Liver, Computed tomography 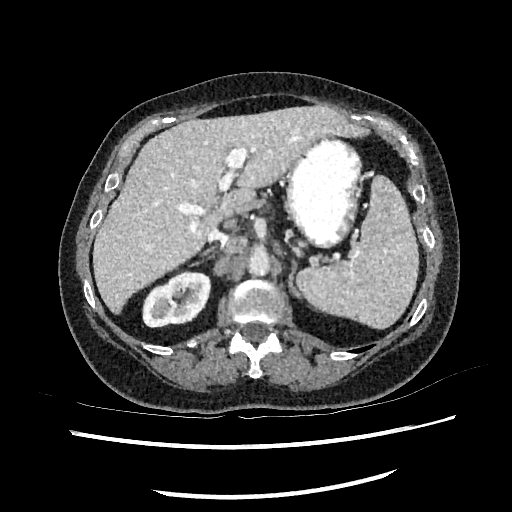 kidney:
  - region(143, 273, 209, 326)
liver:
  - region(92, 106, 370, 313)